Slice 619/917, CT
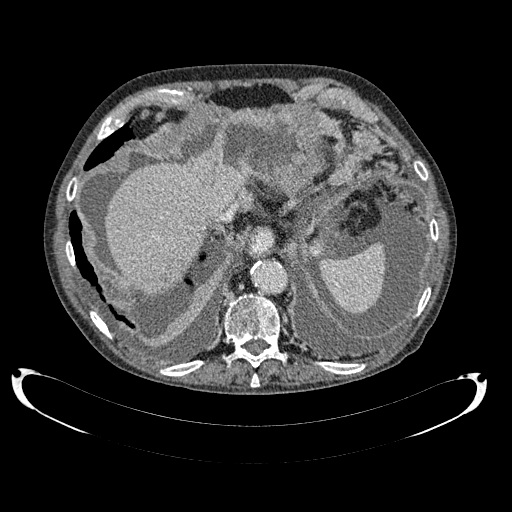 The liver appears at [105, 151, 245, 292].